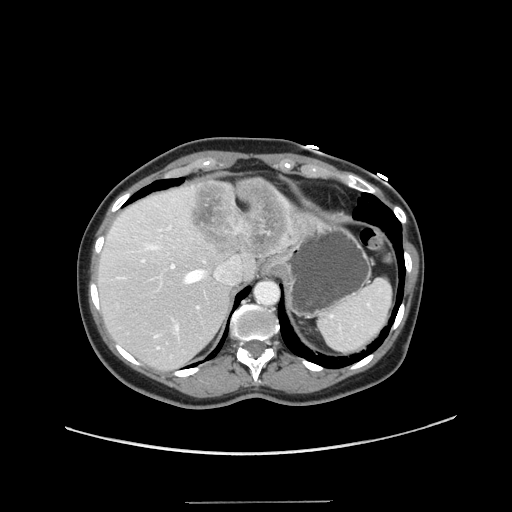
CT image; Abdomen
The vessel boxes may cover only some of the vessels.
Segmented structures:
- hepatic vessel: (left=151, top=246, right=156, bottom=248), (left=174, top=325, right=178, bottom=332), (left=171, top=264, right=174, bottom=267), (left=214, top=256, right=240, bottom=284), (left=197, top=306, right=198, bottom=307), (left=118, top=277, right=121, bottom=277), (left=155, top=335, right=157, bottom=336), (left=142, top=260, right=144, bottom=261), (left=185, top=270, right=204, bottom=281)
- liver tumor: (left=189, top=180, right=289, bottom=255)